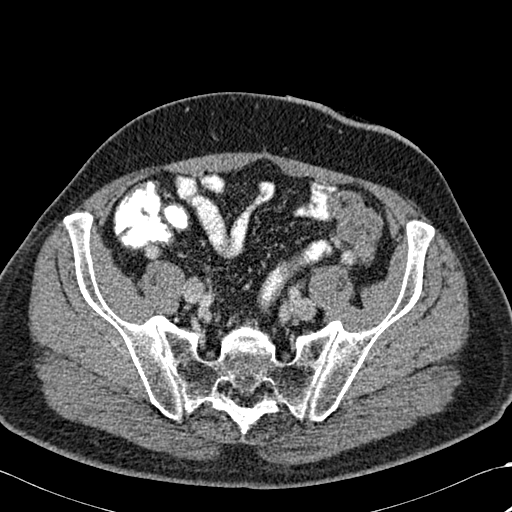

512x512 px; CT image

The bone lies within region(63, 212, 434, 433).